Abdomen | CT slice

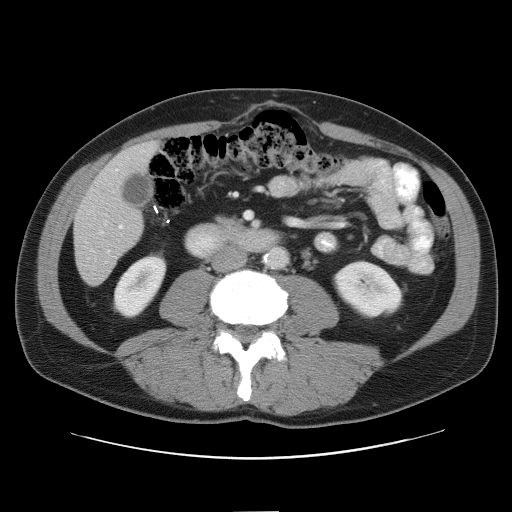 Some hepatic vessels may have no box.
{
  "hepatic_vessel": [
    "bbox(104, 222, 106, 224)",
    "bbox(107, 251, 109, 252)",
    "bbox(119, 226, 122, 228)",
    "bbox(99, 231, 102, 234)"
  ]
}